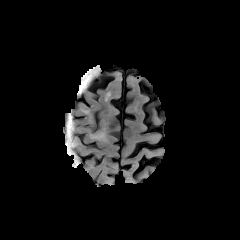
FLAIR MR image.
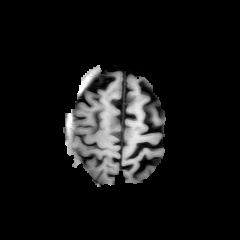
T1-weighted magnetic resonance.
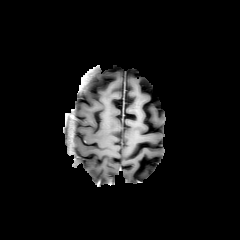
Post-contrast T1-weighted MR image of the same slice.
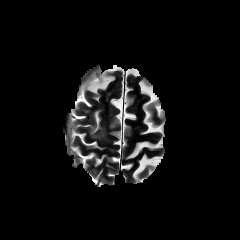
T2-weighted MR image of the same slice.
Head
edema:
  - bbox=[93, 133, 103, 139]